512x512 | CT scan slice 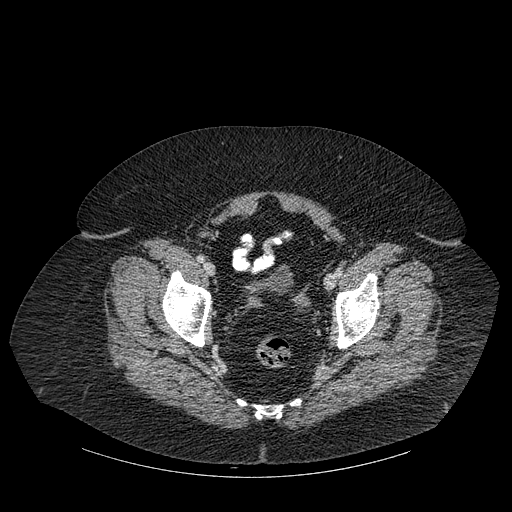 <segmentation>
  <bone>l=335, t=273, r=379, b=348; l=290, t=399, r=301, b=405; l=163, t=271, r=211, b=346; l=237, t=399, r=246, b=405; l=254, t=405, r=282, b=418</bone>
</segmentation>